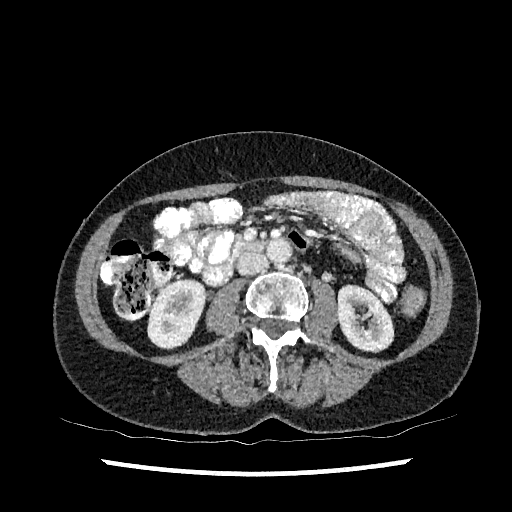

Abdomen. CT.
Segmented structures:
- kidney: (338, 286, 393, 350), (148, 280, 204, 347)